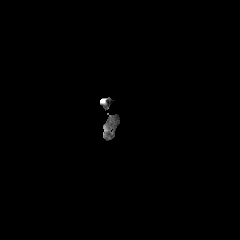
FLAIR magnetic resonance.
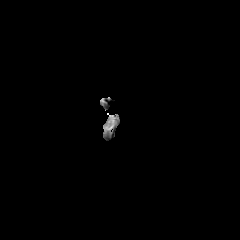
Same slice, T1-weighted MRI.
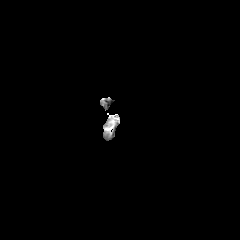
Post-contrast T1-weighted MRI.
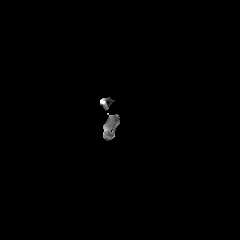
T2-weighted magnetic resonance of the same slice.
Head
Annotated regions:
• edema: bbox=[104, 116, 113, 131]